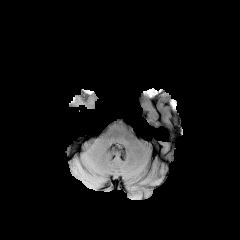
FLAIR MR image.
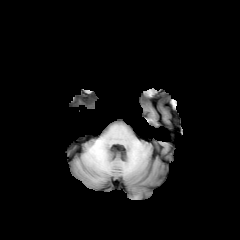
T1-weighted magnetic resonance.
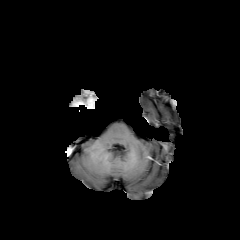
Post-contrast T1-weighted MR of the same slice.
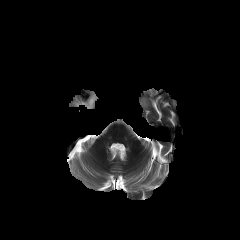
T2-weighted MR image of the same slice.
<segmentation>
  <enhancing_tumor><bbox>80, 96, 93, 107</bbox></enhancing_tumor>
</segmentation>